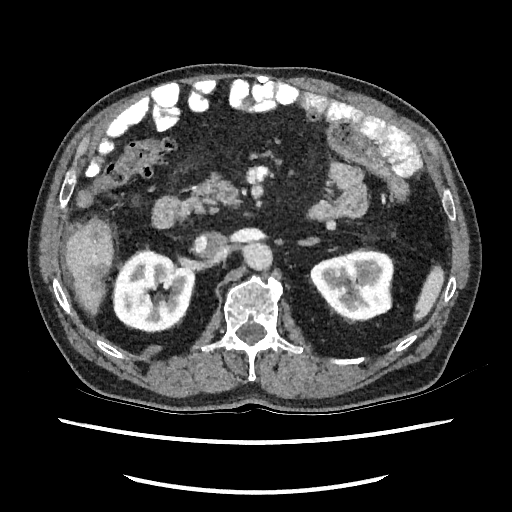

CT image
Annotated regions:
• liver: x1=66 y1=220 x2=112 y2=310
• kidney: x1=112 y1=249 x2=196 y2=332, x1=311 y1=249 x2=393 y2=321
• liver lesion: x1=88 y1=264 x2=106 y2=286, x1=91 y1=222 x2=104 y2=239